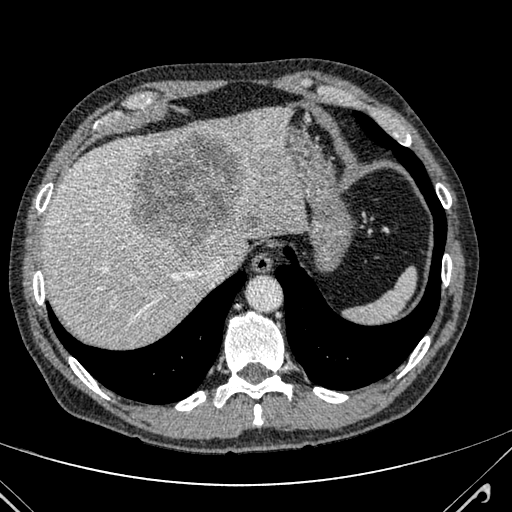
CT image | 512x512 px
Segmented structures:
* hepatic lesion: bbox(245, 214, 262, 228); bbox(130, 131, 246, 255)
* liver: bbox(42, 108, 305, 346)